Magnetic resonance.

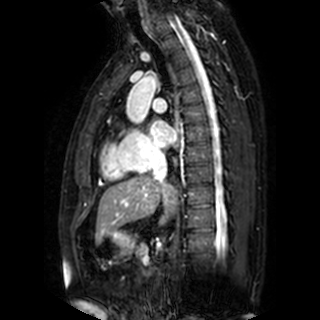
left_atrium:
  - {"x1": 149, "y1": 119, "x2": 176, "y2": 147}